Field of view 240x240 mm
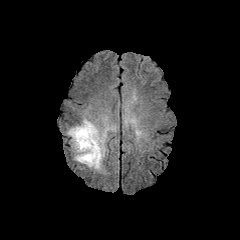
FLAIR MR.
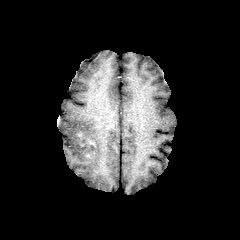
T1-weighted MRI of the same slice.
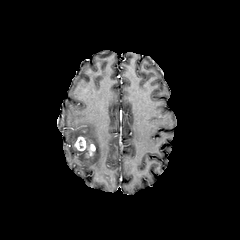
Post-contrast T1-weighted magnetic resonance.
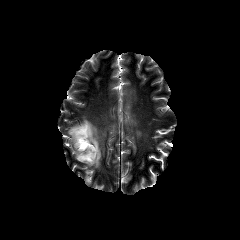
T2-weighted MRI of the same slice.
2 edema regions are located at x1=66 y1=116 x2=115 y2=171, x1=124 y1=108 x2=131 y2=125. The enhancing tumor is bounded by x1=74 y1=136 x2=95 y2=155.